Abdomen, CT slice, Field of view 472 mm wide, 0.80 mm slice spacing 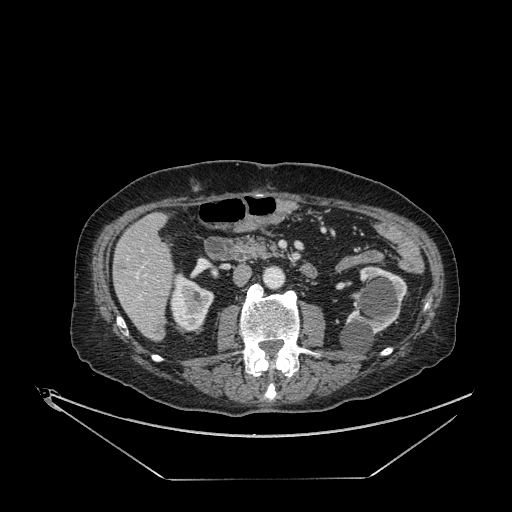
The focal liver lesion is at 155:320:163:335. The liver is bounded by 113:213:173:340. 3 kidney regions are bounded by 171:274:213:330, 191:269:204:276, 347:267:406:333.